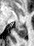 Hippocampus; MRI slice

The posterior hippocampus is bounded by region(16, 26, 26, 38).